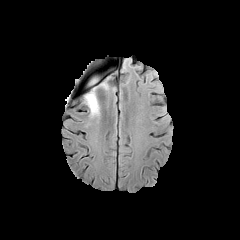
FLAIR magnetic resonance.
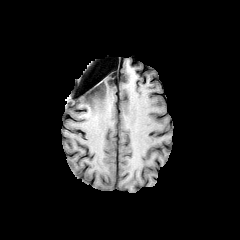
T1-weighted MR.
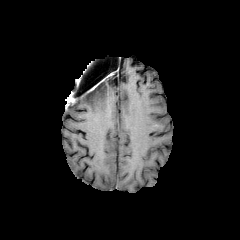
Post-contrast T1-weighted MR of the same slice.
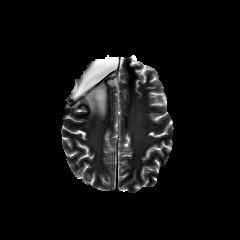
T2-weighted magnetic resonance of the same slice.
Brain
The edema is at left=83, top=81, right=107, bottom=116. The non-enhancing tumor core lies within left=88, top=84, right=103, bottom=97.